Abdomen, CT image
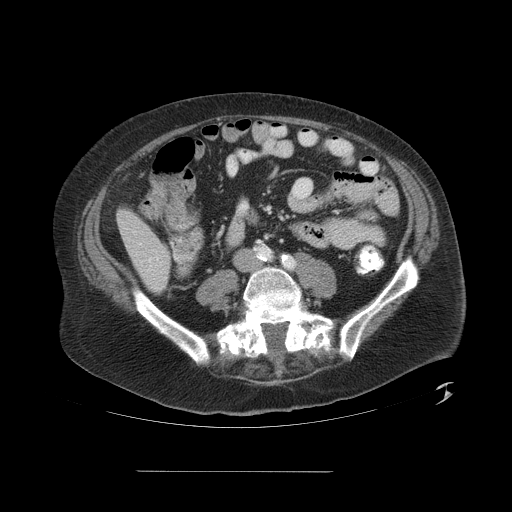 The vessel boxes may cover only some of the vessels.
hepatic_vessel:
  - bbox=[148, 257, 150, 261]